Abdomen. CT.

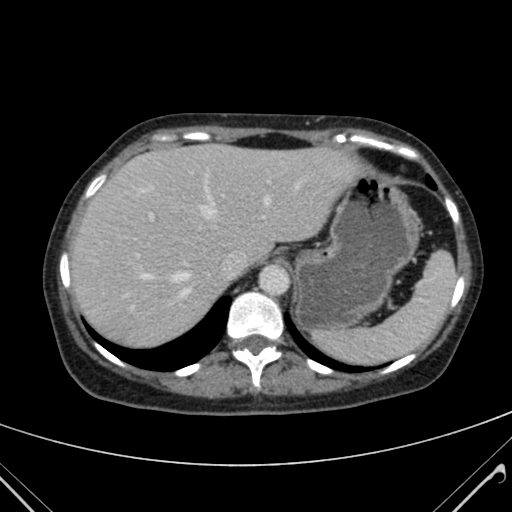 Liver = [72,145,353,346].